FLAIR magnetic resonance.
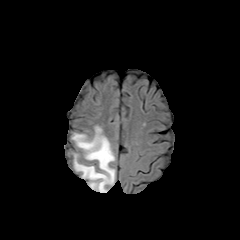
T1-weighted MR.
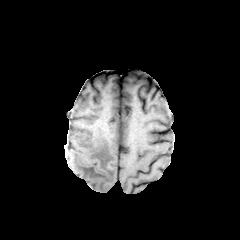
Post-contrast T1-weighted MR.
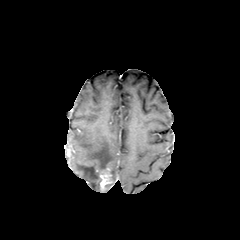
T2-weighted MR image.
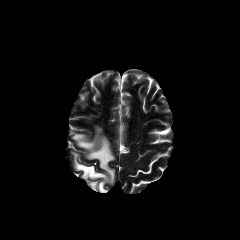
The enhancing tumor lies within [98,168,112,190]. The edema appears at [71,126,115,191].